240x240 px | Slice 92/155 | Brain
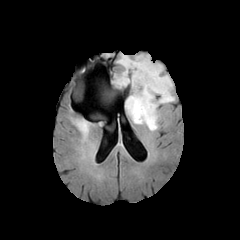
FLAIR MR.
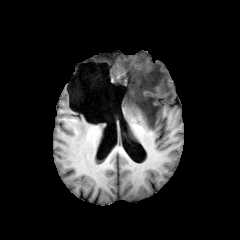
T1-weighted MR image.
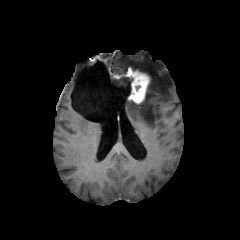
Same slice, post-contrast T1-weighted MRI.
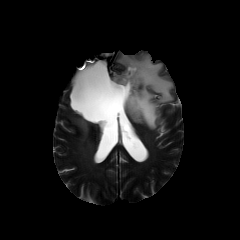
T2-weighted MR image of the same slice.
{
  "enhancing_tumor": [
    "125 67 149 103"
  ],
  "edema": [
    "118 55 174 130",
    "112 76 123 84"
  ],
  "non-enhancing_tumor_core": [
    "138 76 153 117",
    "114 68 132 96"
  ]
}